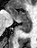
MRI slice
Anterior hippocampus = (8, 7, 30, 21).
Posterior hippocampus = (17, 22, 30, 33).